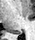

MR | Hippocampus
Posterior hippocampus at (8, 30, 22, 34).